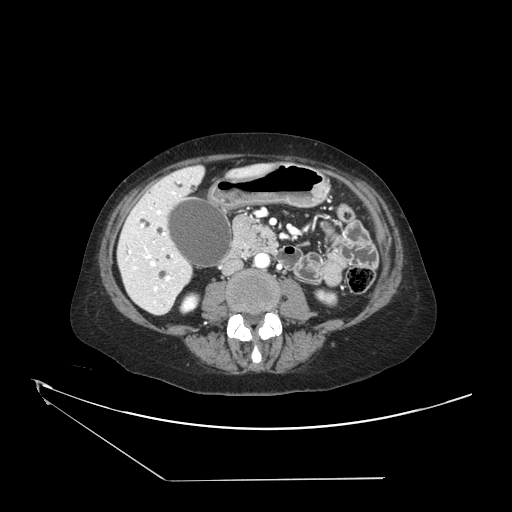

CT.
Segmented structures:
* pancreas: x1=233 y1=216 x2=278 y2=258